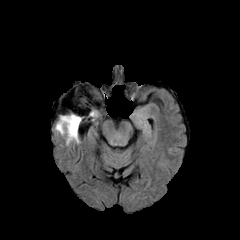
FLAIR magnetic resonance.
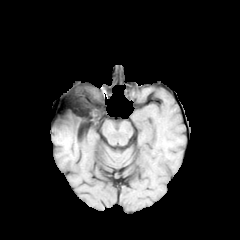
T1-weighted MR image of the same slice.
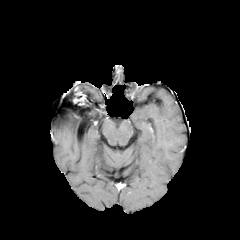
Post-contrast T1-weighted MR image.
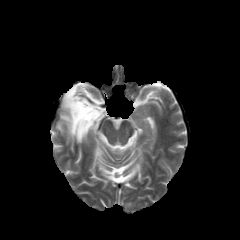
Same slice, T2-weighted magnetic resonance.
Head
Findings:
* edema: (left=54, top=116, right=83, bottom=145)
* non-enhancing tumor core: (left=61, top=108, right=101, bottom=133)